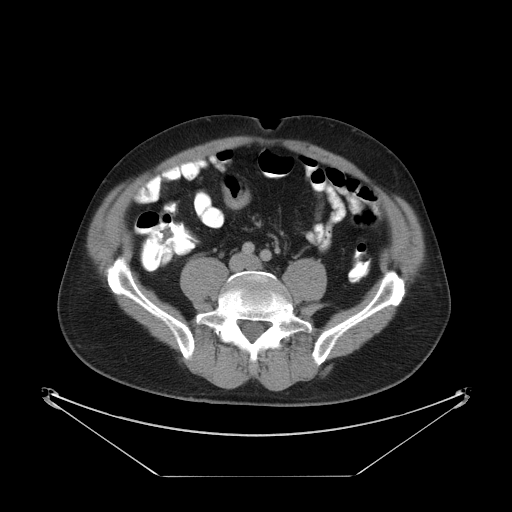 Computed tomography

Colon tumor — bbox=[221, 185, 250, 208].